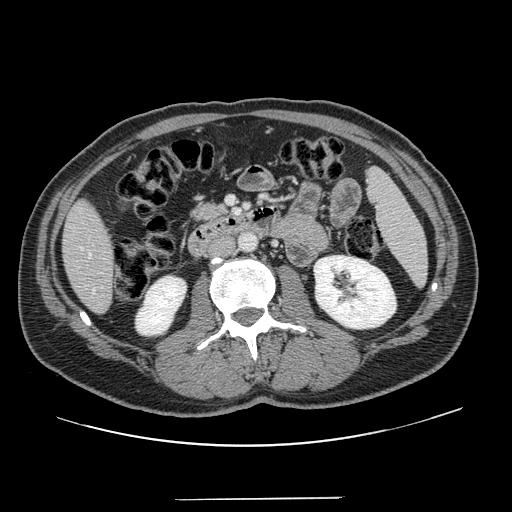

Computed tomography; 512x512 px

{
  "pancreas": [
    "(x1=187, y1=200, x2=229, y2=225)"
  ]
}